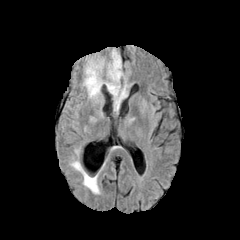
FLAIR MR.
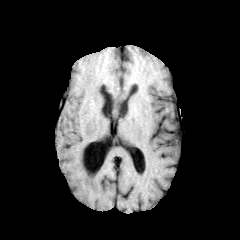
Same slice, T1-weighted MR.
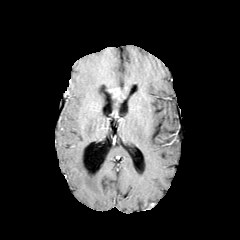
Post-contrast T1-weighted MR.
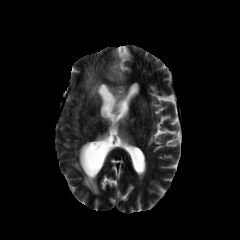
Same slice, T2-weighted MR image.
Image size 240x240
edema:
  - (83,64,127,101)
  - (107,51,123,82)
  - (112,100,120,113)
  - (70,148,100,194)
enhancing_tumor:
  - (112,88,120,100)